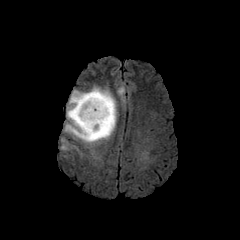
FLAIR MRI.
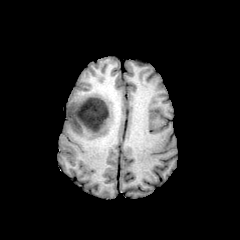
T1-weighted magnetic resonance of the same slice.
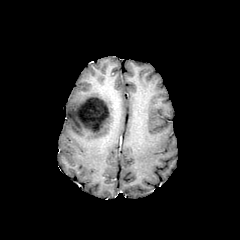
Post-contrast T1-weighted magnetic resonance.
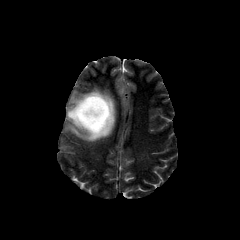
T2-weighted MR image.
Head, 240x240 px
{"non-enhancing_tumor_core": ["[70, 90, 115, 138]"], "edema": ["[64, 87, 117, 144]"]}